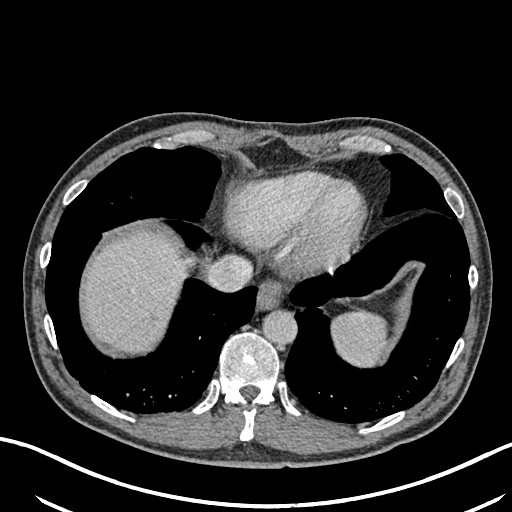 CT image, 512x512 px
Liver: bounding box region(82, 230, 183, 349).